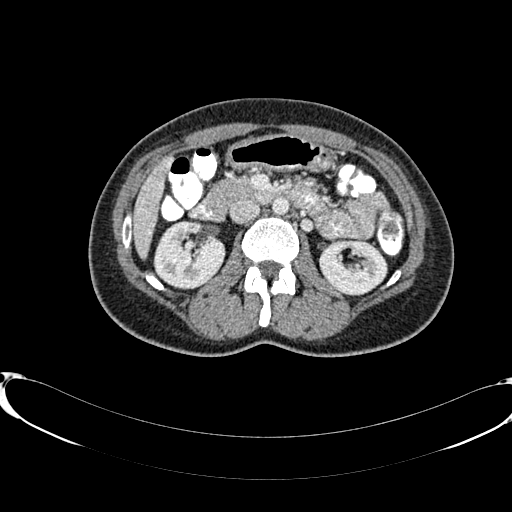 512x512 | CT | Abdomen
2 kidney regions appear at [x1=155, y1=223, x2=223, y2=287], [x1=320, y1=242, x2=385, y2=293]. The liver is bounded by [x1=133, y1=156, x2=171, y2=258].